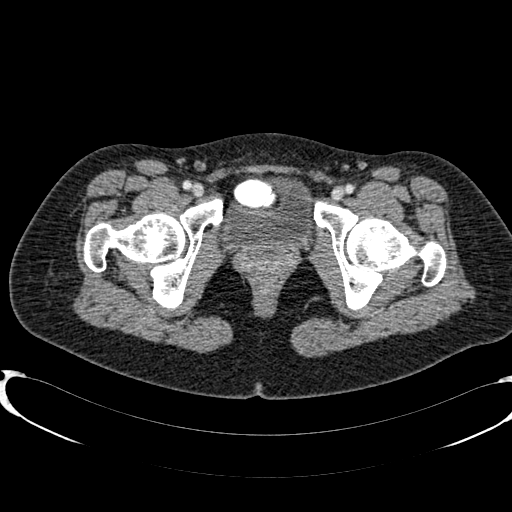

CT slice
Urinary bladder — (217, 182, 319, 252).